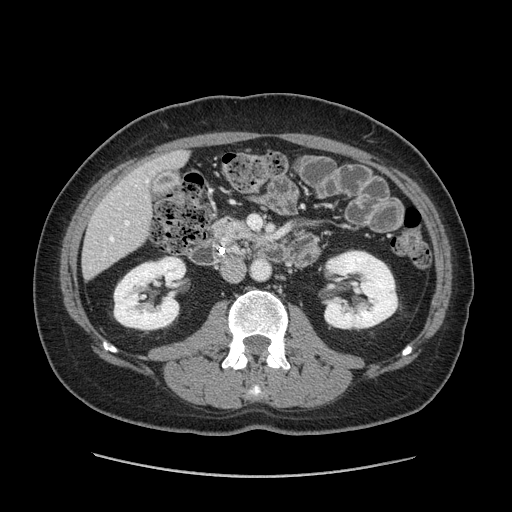

512x512 | CT scan slice
Pancreas: <bbox>214, 218, 266, 247</bbox>.